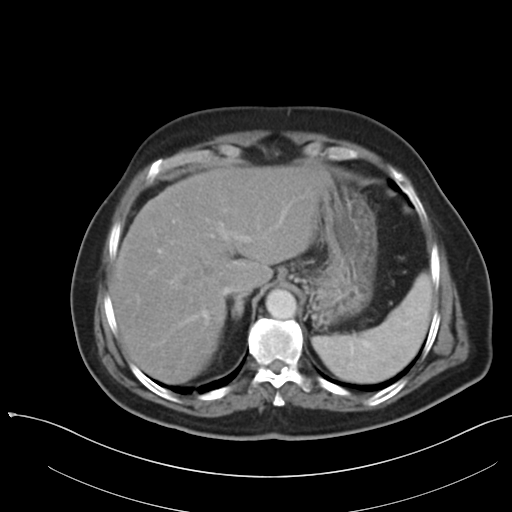

CT image | Abdomen | 512x512
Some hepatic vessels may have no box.
{
  "partial": true,
  "hepatic_vessel": {
    "n_total": 21,
    "boxes": [
      "box(201, 309, 209, 324)",
      "box(158, 249, 162, 257)",
      "box(234, 261, 244, 265)",
      "box(223, 208, 226, 212)",
      "box(179, 322, 183, 325)",
      "box(217, 222, 251, 242)",
      "box(151, 340, 164, 345)",
      "box(206, 218, 209, 221)",
      "box(275, 201, 292, 228)",
      "box(170, 278, 177, 288)",
      "box(149, 269, 155, 274)",
      "box(172, 219, 179, 222)",
      "box(185, 315, 197, 322)",
      "box(136, 294, 139, 301)",
      "box(208, 234, 214, 237)"
    ]
  },
  "liver_tumor": [
    "box(174, 254, 230, 291)"
  ]
}